Head
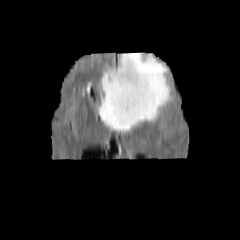
FLAIR magnetic resonance.
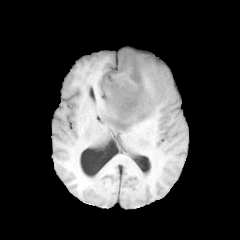
Same slice, T1-weighted MR.
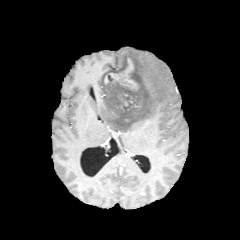
Post-contrast T1-weighted MR image.
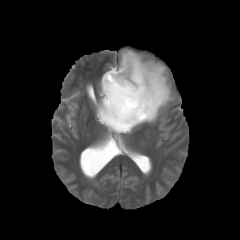
Same slice, T2-weighted MR image.
Enhancing tumor: bounding box <box>110,58,136,89</box>.
Edema: bounding box <box>97,48,173,132</box>.
Non-enhancing tumor core: bounding box <box>105,55,151,122</box>.